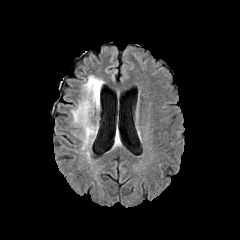
FLAIR MR.
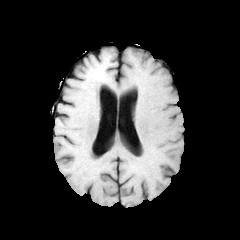
T1-weighted MR.
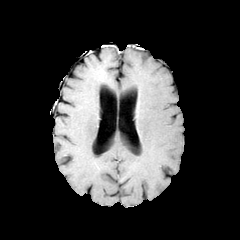
Same slice, post-contrast T1-weighted magnetic resonance.
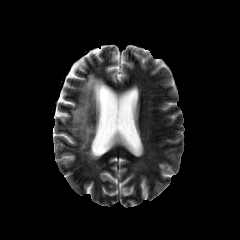
T2-weighted magnetic resonance of the same slice.
Edema: {"x1": 71, "y1": 74, "x2": 104, "y2": 158}.